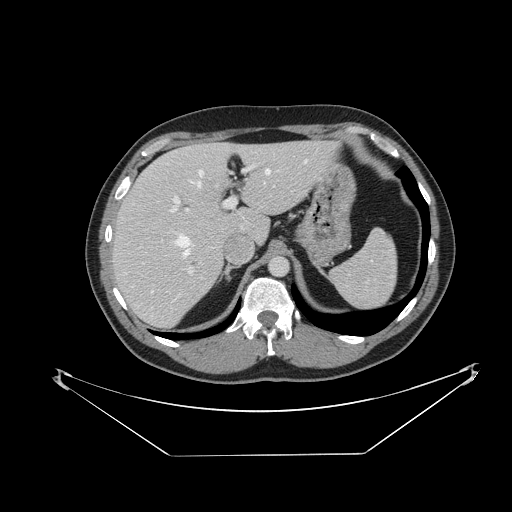 Computed tomography

{
  "spleen": [
    "[x1=331, y1=230, x2=396, y2=310]"
  ]
}